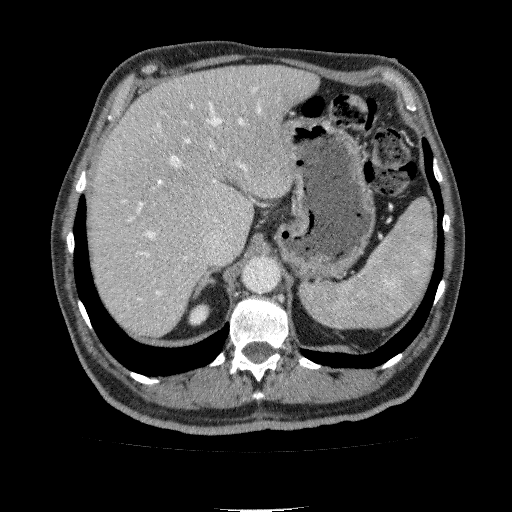

Computed tomography. 512x512 px.

Liver: (left=90, top=64, right=319, bottom=337).
Kidney: (left=190, top=306, right=206, bottom=323).